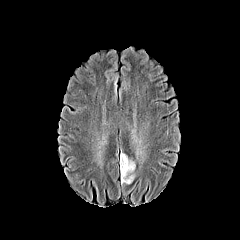
FLAIR magnetic resonance.
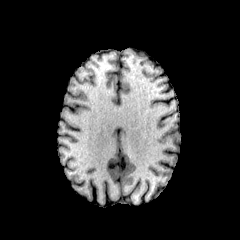
Same slice, T1-weighted MRI.
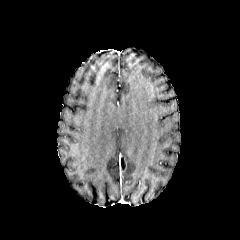
Post-contrast T1-weighted MR image of the same slice.
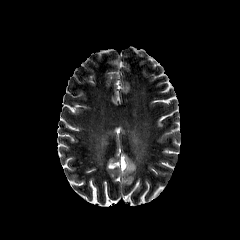
T2-weighted MRI of the same slice.
Edema: <bbox>120, 153, 135, 184</bbox>.